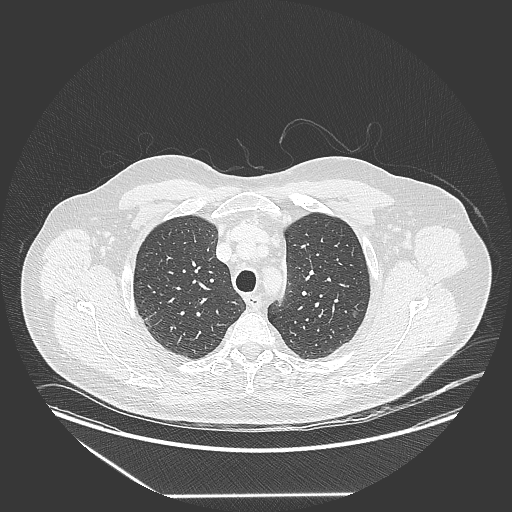 CT scan slice. Lung tumor: 138 311 152 334.